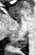 MRI slice
posterior hippocampus: <box>14,32,28,48</box>